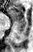

Medial temporal lobe, MRI
posterior_hippocampus:
  - box=[17, 22, 24, 33]
  - box=[15, 32, 20, 38]
anterior_hippocampus:
  - box=[10, 6, 24, 21]